Image size 240x240, Slice 114/155
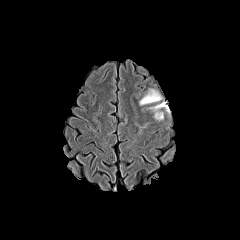
FLAIR MR.
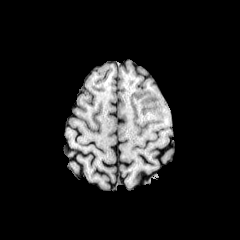
Same slice, T1-weighted magnetic resonance.
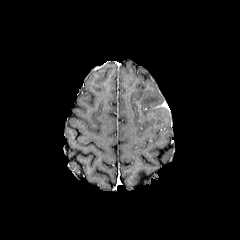
Post-contrast T1-weighted MRI.
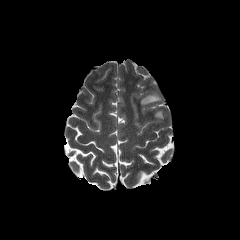
T2-weighted magnetic resonance.
Enhancing tumor at 152:103:168:109.
Edema at 139:90:161:104.